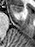

Hippocampus; MR
{"anterior_hippocampus": ["11,5,22,12"]}